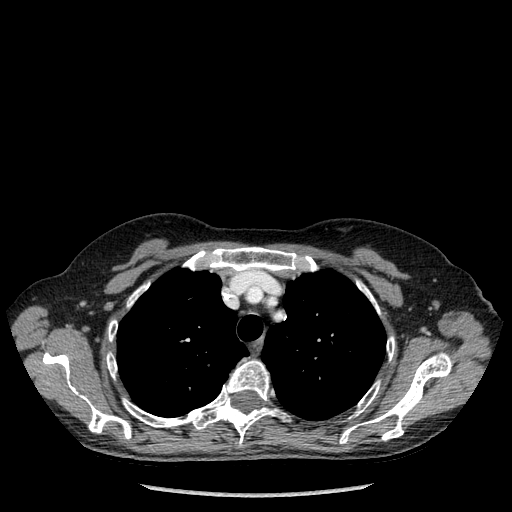
Chest | CT image
{
  "lung": [
    "261:269:386:420",
    "117:268:262:417"
  ],
  "bone": [
    "106:352:117:378",
    "122:360:290:444",
    "349:380:380:418",
    "386:336:394:360",
    "127:282:149:307",
    "108:320:117:341",
    "356:280:380:314",
    "339:353:451:443",
    "183:247:317:275",
    "42:352:131:439"
  ]
}